FLAIR MR image.
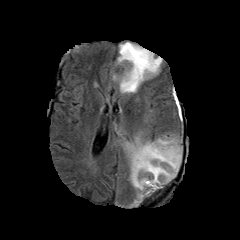
T1-weighted MR.
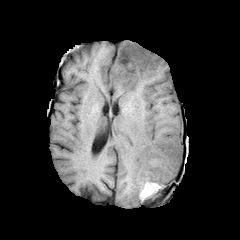
Post-contrast T1-weighted MRI.
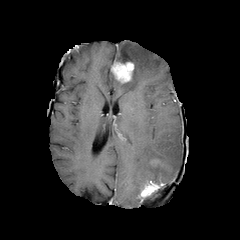
T2-weighted MRI.
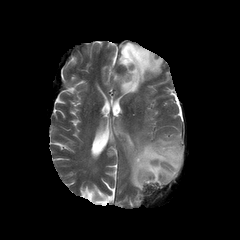
Head
Segmented structures:
- edema: 116,42,161,93; 124,136,182,195
- enhancing tumor: 112,62,134,83; 140,180,162,196
- non-enhancing tumor core: 115,45,147,68